Slice 27 of 54; Image width 400 mm; CT image; Abdomen
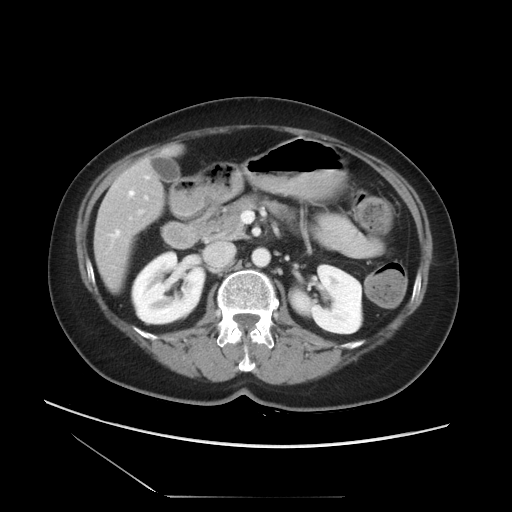 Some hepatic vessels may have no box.
{"hepatic_vessel": ["146,177,148,178", "110,231,119,240", "129,191,134,196", "139,210,142,213", "145,197,147,198"]}